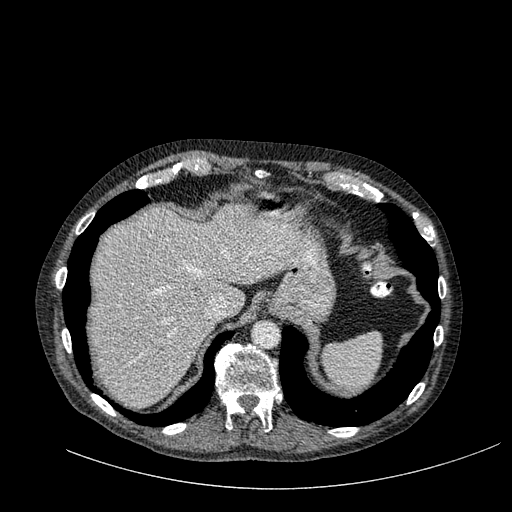

512x512. CT slice.
Segmented structures:
* liver: [x1=92, y1=205, x2=295, y2=406]